FLAIR MR.
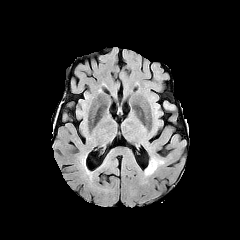
T1-weighted MRI.
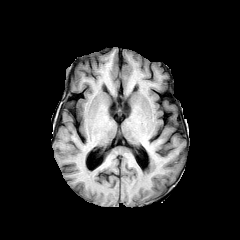
Post-contrast T1-weighted MRI.
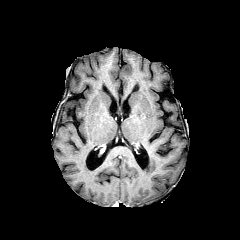
T2-weighted MRI.
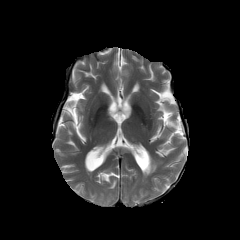
Head
The edema is located at bbox(144, 157, 164, 175).